Liver; Slice index 42; CT

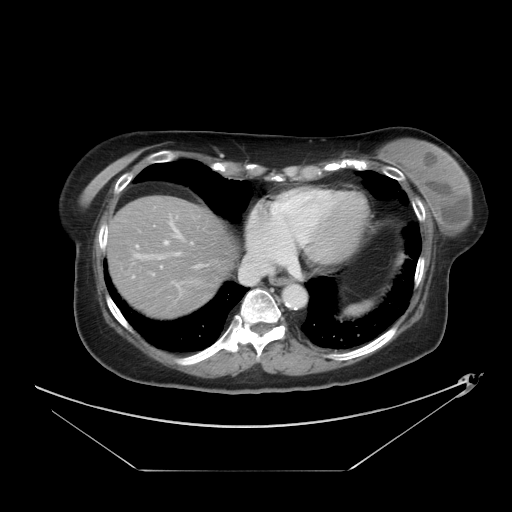

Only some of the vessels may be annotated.
Liver tumor = region(182, 280, 202, 301).
Hepatic vessel = region(171, 223, 180, 237); region(165, 241, 167, 244); region(240, 241, 267, 283); region(136, 255, 161, 257); region(175, 253, 178, 255).